CT image | Slice 54 of 117

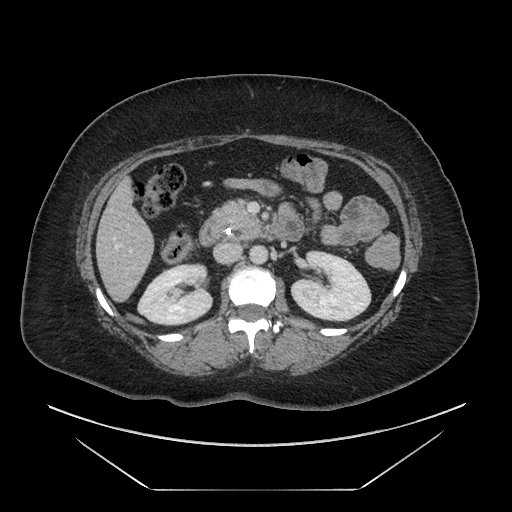 {"pancreas": [{"x1": 224, "y1": 203, "x2": 259, "y2": 239}]}